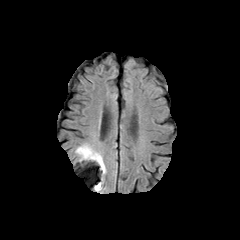
FLAIR MR.
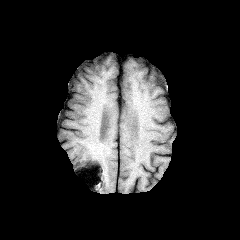
T1-weighted MRI of the same slice.
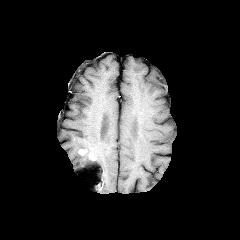
Post-contrast T1-weighted MRI.
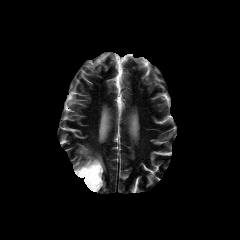
T2-weighted MRI.
240x240 | Brain
The enhancing tumor is bounded by (x1=78, y1=148, x2=95, y2=161). The edema is at (x1=75, y1=143, x2=106, y2=180).